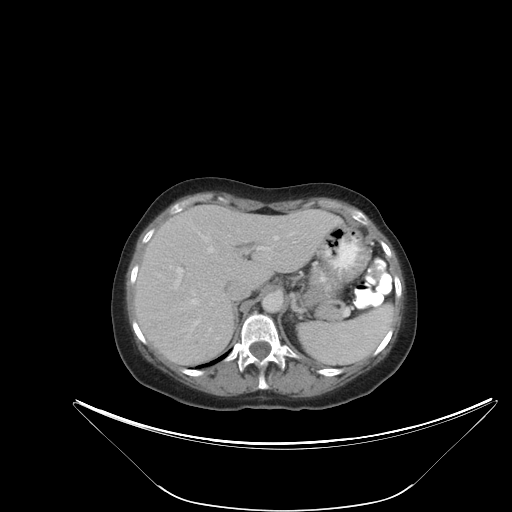

Liver. CT scan slice.

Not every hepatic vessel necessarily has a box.
{"hepatic_vessel": ["left=192, top=291, right=195, bottom=295", "left=193, top=301, right=196, bottom=303", "left=198, top=232, right=207, bottom=241", "left=210, top=248, right=211, bottom=250", "left=174, top=267, right=182, bottom=287", "left=258, top=247, right=269, bottom=249"]}